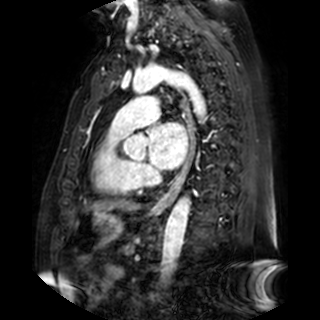 Magnetic resonance | Image size 320x320 | Cardiac

The left atrium lies within 149, 122, 187, 168.